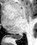

Hippocampus. Magnetic resonance. posterior_hippocampus:
  - [13, 34, 22, 39]